Slice 92/155 | Image size 240x240
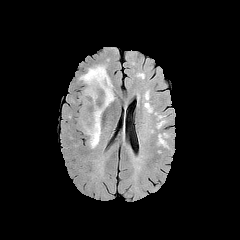
FLAIR magnetic resonance.
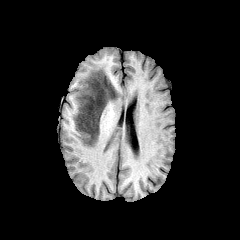
T1-weighted MR.
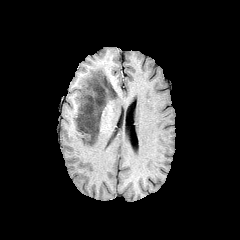
Post-contrast T1-weighted magnetic resonance.
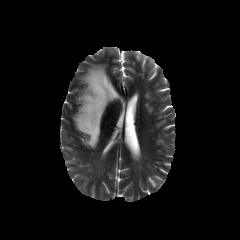
T2-weighted MR.
Edema at (81, 78, 88, 93), (84, 131, 101, 148).
Non-enhancing tumor core at (76, 65, 115, 142).